FLAIR MR.
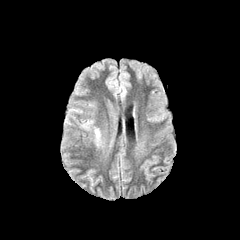
T1-weighted MRI.
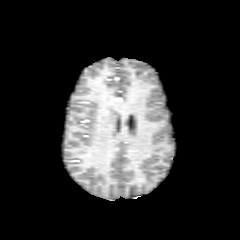
Post-contrast T1-weighted MR.
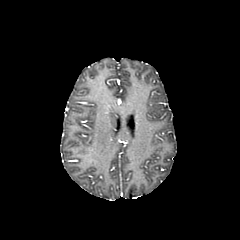
T2-weighted MRI.
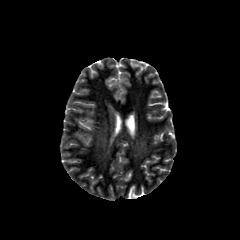
Head
Edema = <box>80,120,94,130</box>.